Brain | 240x240 px | Slice 67 of 155
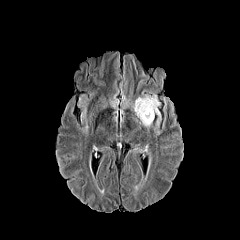
FLAIR magnetic resonance.
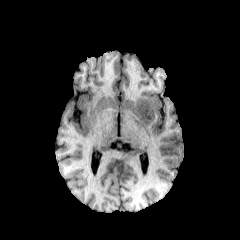
Same slice, T1-weighted magnetic resonance.
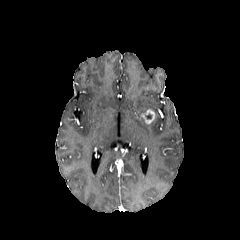
Post-contrast T1-weighted MRI.
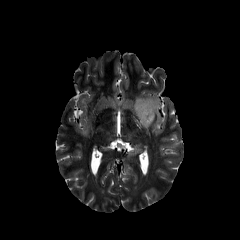
T2-weighted MR image.
Annotated regions:
• enhancing tumor: left=141, top=109, right=154, bottom=124
• edema: left=133, top=91, right=161, bottom=130